Slice 119/155, Brain
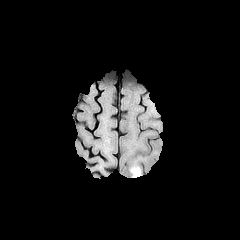
FLAIR magnetic resonance.
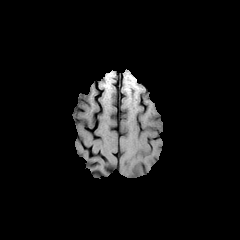
Same slice, T1-weighted MRI.
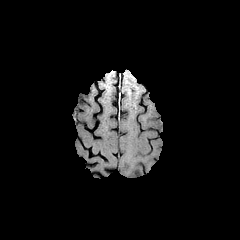
Post-contrast T1-weighted magnetic resonance.
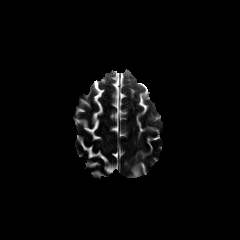
T2-weighted MRI.
Edema = box=[131, 167, 140, 177].